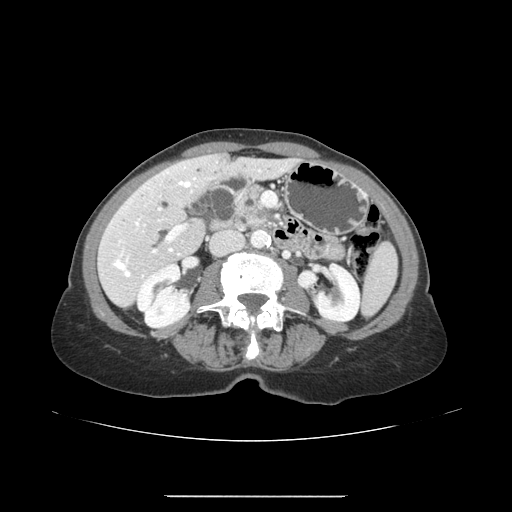

Abdomen, CT scan slice
The pancreas is bounded by 240, 187, 270, 225. The pancreatic tumor is bounded by 255, 207, 267, 218.